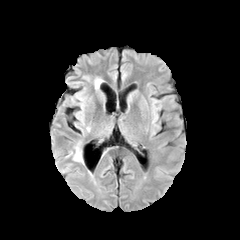
FLAIR MR image.
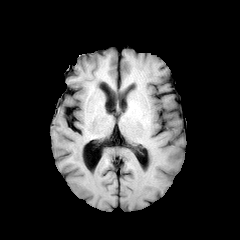
Same slice, T1-weighted MR image.
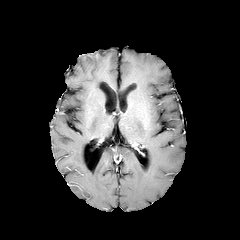
Post-contrast T1-weighted MR image of the same slice.
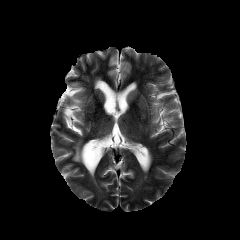
T2-weighted MR.
Head
Edema = <bbox>70, 141, 83, 162</bbox>, <bbox>72, 93, 86, 124</bbox>, <bbox>94, 77, 103, 90</bbox>.